FLAIR magnetic resonance.
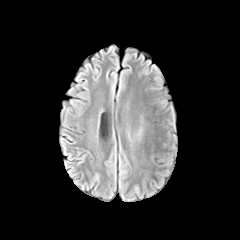
T1-weighted magnetic resonance.
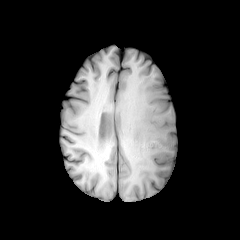
Post-contrast T1-weighted MR.
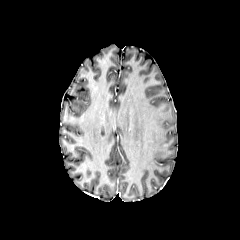
T2-weighted magnetic resonance.
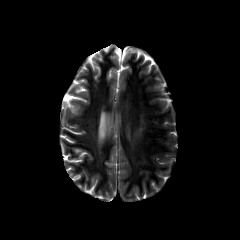
Brain | 240x240
Edema = (left=135, top=126, right=142, bottom=141).